CT, 512x512, Abdomen

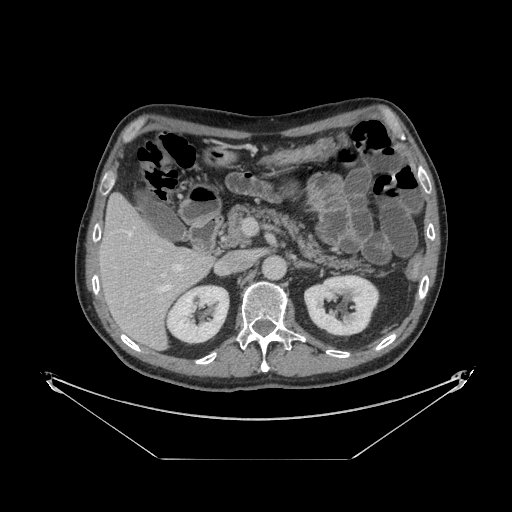

Pancreas at 223,204,377,275.